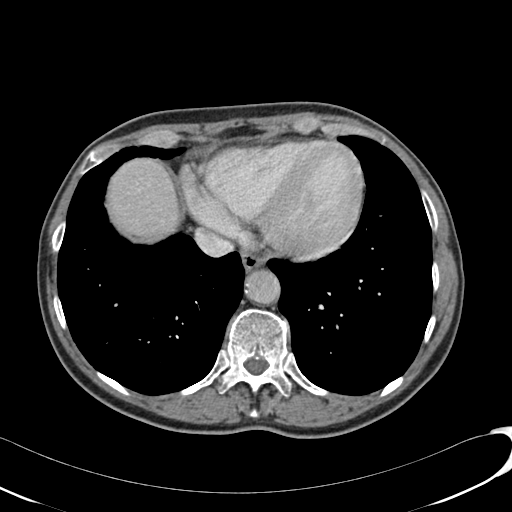 Image size 512x512, CT
The liver lies within [108,159,177,238].